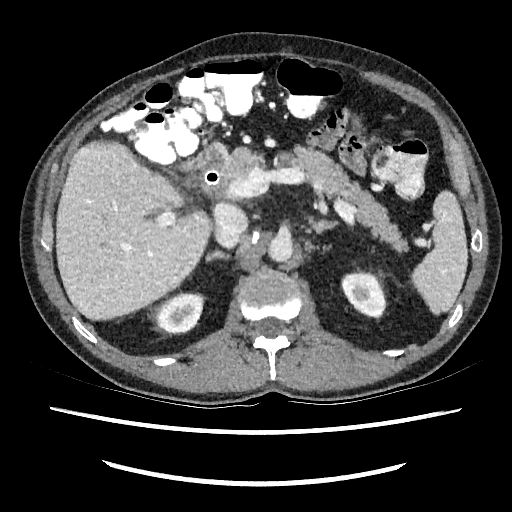 CT
Kidney: {"x1": 343, "y1": 274, "x2": 384, "y2": 315}, {"x1": 158, "y1": 295, "x2": 201, "y2": 332}.
Liver: {"x1": 56, "y1": 142, "x2": 211, "y2": 319}.